CT slice; Abdomen
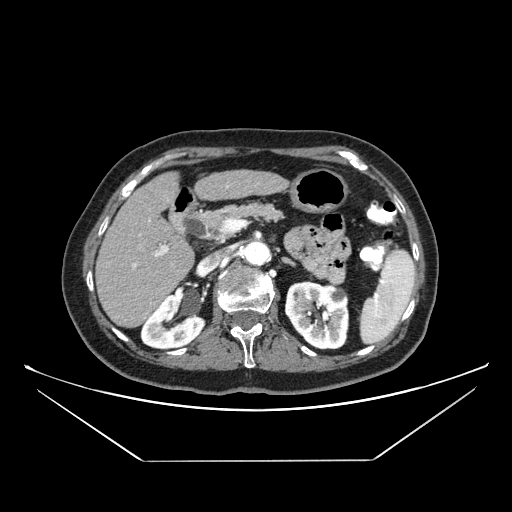

Pancreas — (left=184, top=201, right=284, bottom=246).